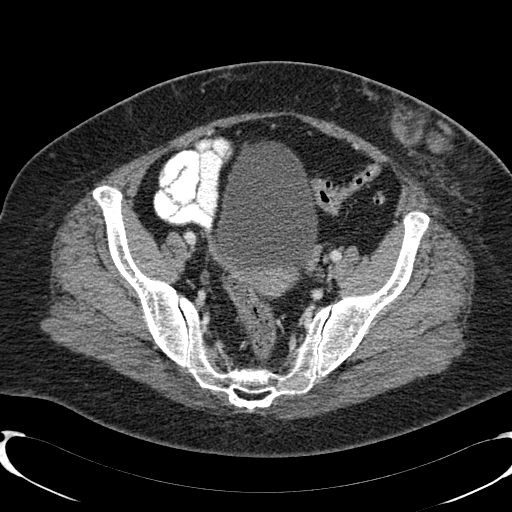
Computed tomography | Lower abdomen | 512x512 px

Urinary bladder — (x1=216, y1=142, x2=317, y2=271).